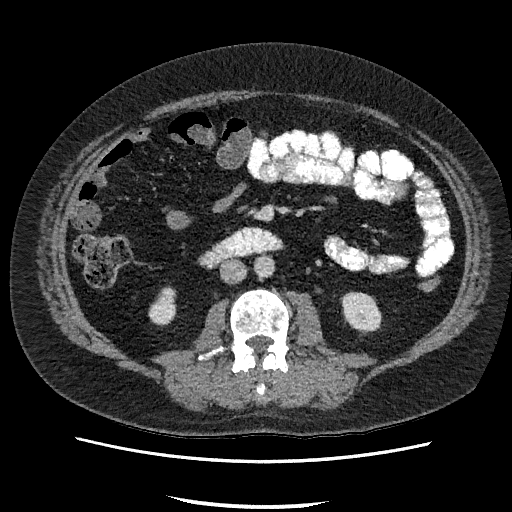

CT scan slice

* kidney: box=[343, 294, 380, 329]; box=[150, 290, 174, 322]